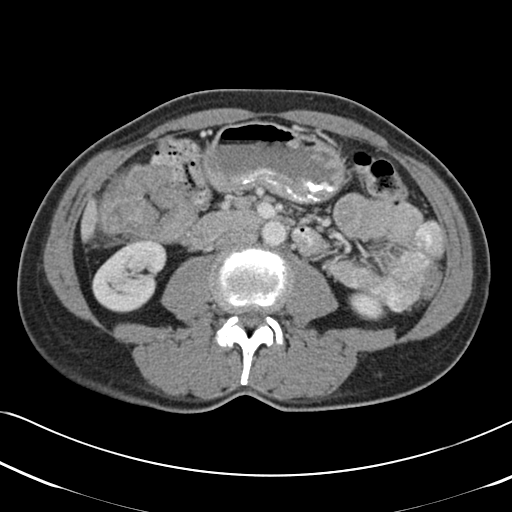
CT scan slice; Image size 512x512
Colon tumor at [97, 164, 197, 243].